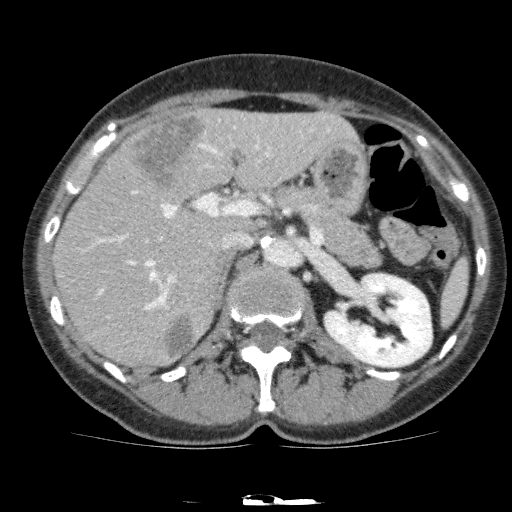

CT, Liver

The liver is located at left=53, top=108, right=361, bottom=367. 2 liver lesion regions are bounded by left=129, top=113, right=205, bottom=189; left=161, top=313, right=196, bottom=360. The kidney appears at left=325, top=274, right=431, bottom=366.